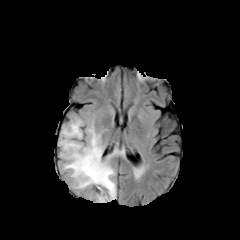
FLAIR MRI.
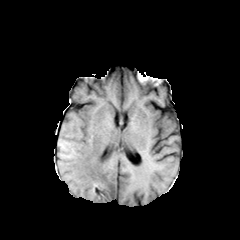
T1-weighted MR.
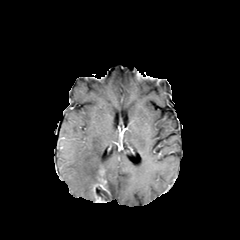
Same slice, post-contrast T1-weighted magnetic resonance.
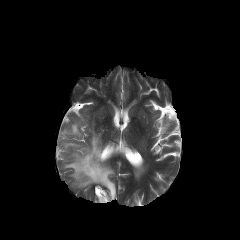
T2-weighted MR of the same slice.
Head. Image size 240x240.
edema:
  - [58, 120, 117, 201]
non-enhancing_tumor_core:
  - [98, 190, 107, 200]
  - [96, 168, 106, 186]